FLAIR magnetic resonance.
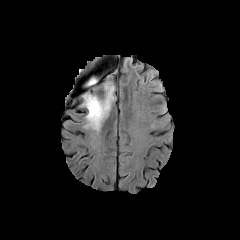
T1-weighted MR.
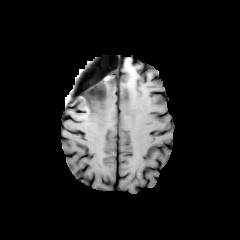
Post-contrast T1-weighted MR.
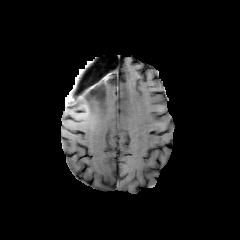
T2-weighted magnetic resonance.
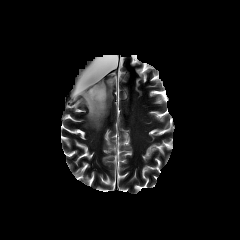
Brain
Edema: bounding box bbox(82, 76, 98, 88); bbox(84, 80, 115, 131).
Non-enhancing tumor core: bounding box bbox(80, 83, 99, 99).